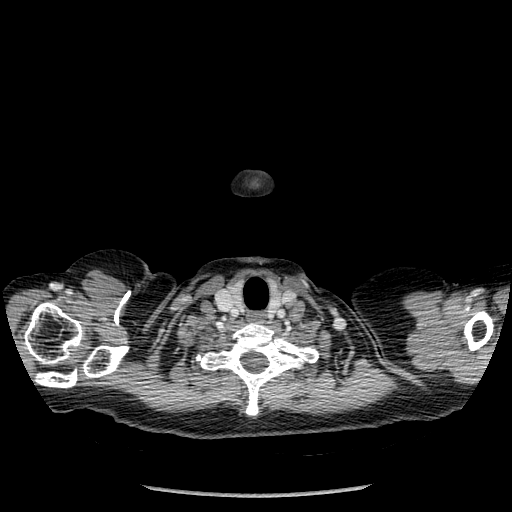
CT.

Segmented structures:
• bone: (x1=35, y1=368, x2=77, y2=387), (x1=196, y1=323, x2=319, y2=415), (x1=82, y1=346, x2=128, y2=377), (x1=24, y1=302, x2=84, y2=364), (x1=464, y1=311, x2=493, y2=350)